CT slice

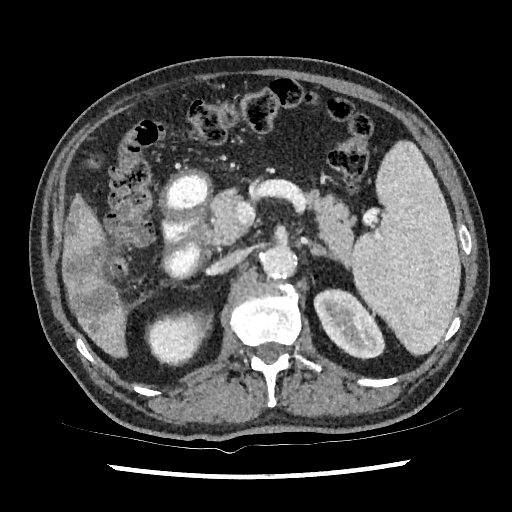
2 liver regions are bounded by left=65, top=275, right=127, bottom=356; left=64, top=203, right=107, bottom=262. 4 hepatic lesion regions appear at left=65, top=216, right=79, bottom=239; left=63, top=245, right=104, bottom=280; left=70, top=285, right=115, bottom=333; left=71, top=198, right=82, bottom=211. 2 kidney regions appear at left=314, top=290, right=384, bottom=357; left=150, top=315, right=203, bottom=363.